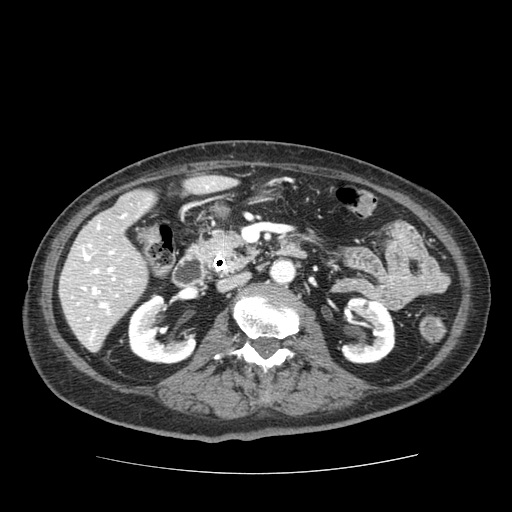

Abdomen | 512x512 px | Computed tomography
pancreas: 191,231,253,271